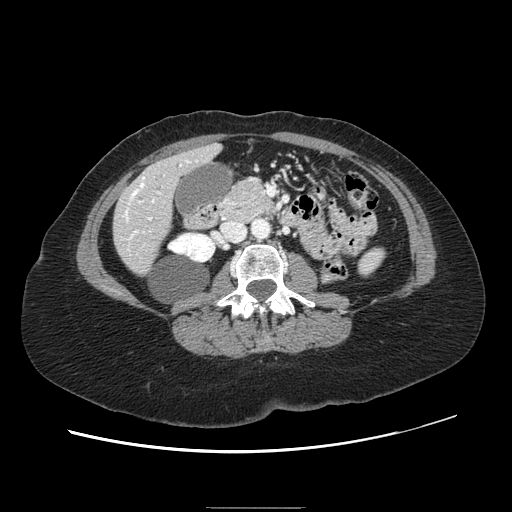 CT image
• pancreas: 222, 180, 274, 223